Image width 375 mm; Image size 512x512; CT scan slice 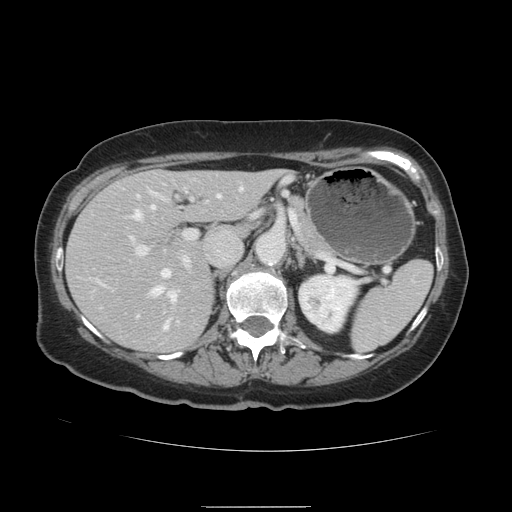 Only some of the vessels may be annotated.
[15/16] hepatic vessel: l=149, t=286, r=162, b=296; l=181, t=256, r=188, b=266; l=150, t=205, r=154, b=209; l=182, t=230, r=195, b=239; l=131, t=210, r=140, b=220; l=161, t=269, r=169, b=277; l=184, t=189, r=185, b=191; l=216, t=194, r=219, b=197; l=135, t=245, r=147, b=255; l=101, t=284, r=104, b=285; l=239, t=187, r=242, b=190; l=130, t=237, r=133, b=241; l=167, t=292, r=175, b=303; l=150, t=192, r=160, b=197; l=162, t=320, r=169, b=330